Slice 128/161; CT scan slice; 512x512 px; Abdomen

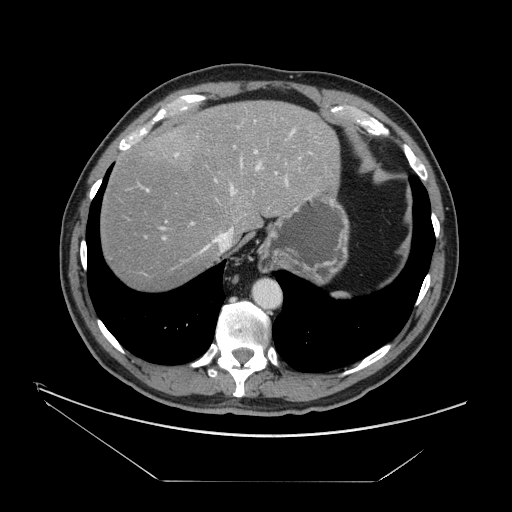 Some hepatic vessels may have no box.
Hepatic vessel = l=256, t=164, r=260, b=169; l=214, t=233, r=226, b=241; l=285, t=179, r=287, b=183; l=146, t=189, r=148, b=191; l=254, t=150, r=256, b=152; l=230, t=187, r=235, b=193; l=291, t=130, r=294, b=133; l=230, t=228, r=232, b=231.